FLAIR magnetic resonance.
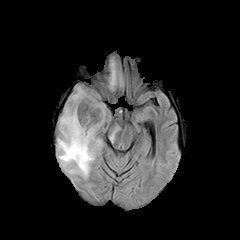
T1-weighted MR image.
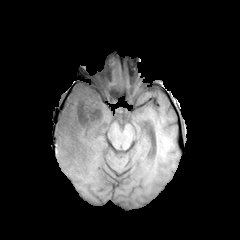
Post-contrast T1-weighted magnetic resonance.
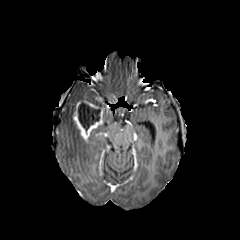
T2-weighted MR image.
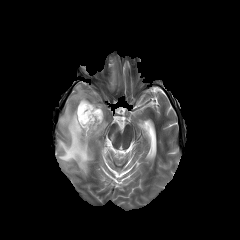
Brain
Enhancing tumor at l=73, t=108, r=102, b=141.
Edema at l=94, t=106, r=110, b=131; l=110, t=63, r=115, b=85; l=58, t=87, r=99, b=177.
Non-enhancing tumor core at l=76, t=96, r=105, b=129; l=71, t=110, r=87, b=142.